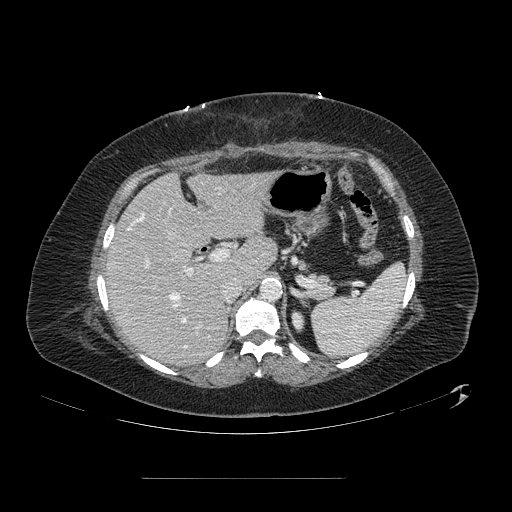
Computed tomography.
Segmented structures:
- pancreas: (308, 273, 333, 299), (299, 260, 308, 272)